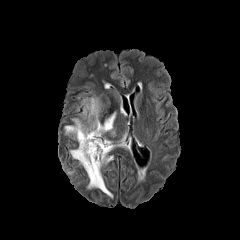
FLAIR magnetic resonance.
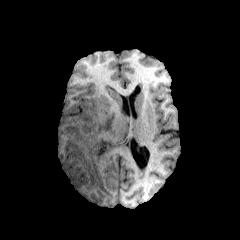
T1-weighted magnetic resonance of the same slice.
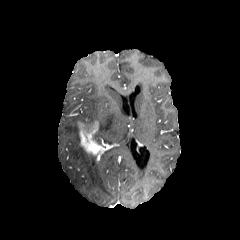
Post-contrast T1-weighted magnetic resonance.
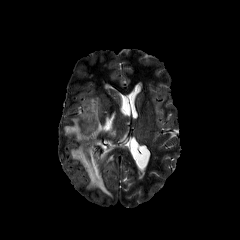
T2-weighted MR image.
Head.
enhancing tumor: 77,120,103,159 | edema: 64,118,79,143; 94,112,116,138; 68,137,113,197; 78,97,100,123